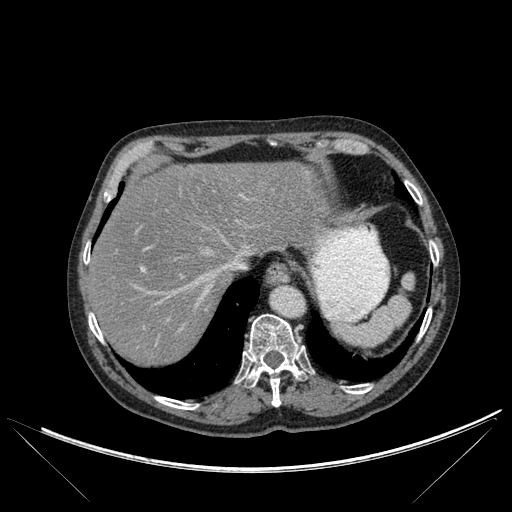 CT slice

<segmentation>
  <liver>bbox(89, 162, 317, 366)</liver>
  <bone>bbox(89, 313, 102, 341); bbox(430, 241, 438, 264); bbox(83, 244, 89, 263); bbox(241, 314, 310, 406); bbox(419, 308, 431, 337); bbox(405, 180, 422, 203); bbox(155, 396, 196, 409); bbox(343, 384, 371, 394)</bone>
  <lung>bbox(306, 313, 422, 381); bbox(393, 173, 412, 204); bbox(120, 277, 258, 398); bbox(96, 185, 123, 236)</lung>
</segmentation>